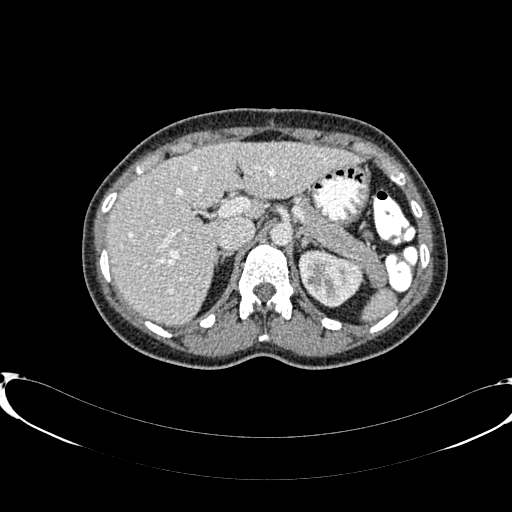

Abdomen, CT slice
liver: bbox=[105, 142, 366, 324]; bbox=[247, 200, 264, 219] | kidney: bbox=[300, 252, 360, 305]